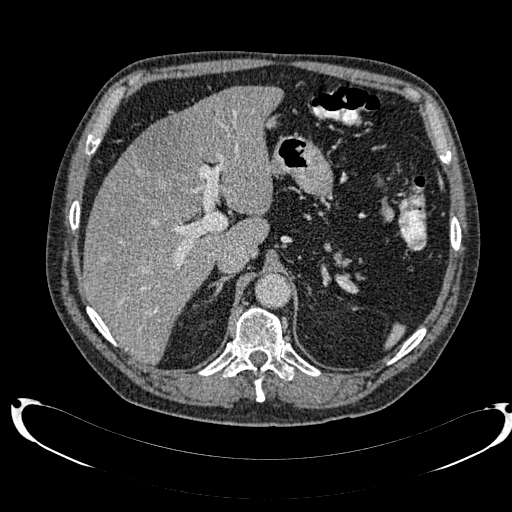 512x512 px, CT
Focal liver lesion: 136:118:193:175.
Liver: 82:86:284:365.